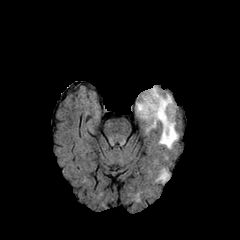
FLAIR magnetic resonance.
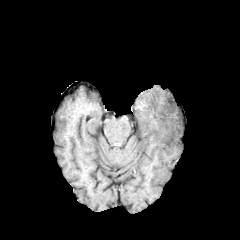
T1-weighted MR.
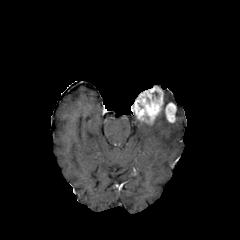
Post-contrast T1-weighted MR of the same slice.
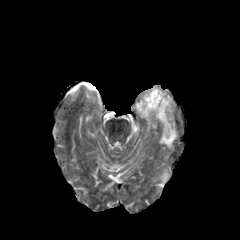
T2-weighted MR.
Head; 240x240
• enhancing tumor: {"x1": 133, "y1": 86, "x2": 175, "y2": 125}
• edema: {"x1": 151, "y1": 116, "x2": 178, "y2": 149}, {"x1": 164, "y1": 93, "x2": 172, "y2": 103}, {"x1": 158, "y1": 168, "x2": 168, "y2": 181}